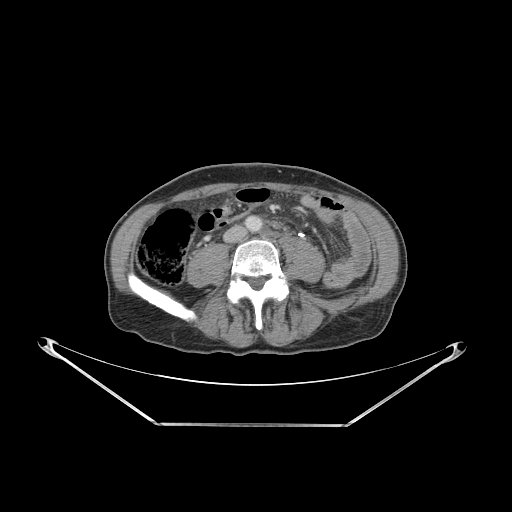
Computed tomography
Bone at bbox(227, 240, 288, 328); bbox(129, 275, 194, 318).